Field of view 393 mm wide, 5.00 mm slice spacing. Slice 36/52. Liver. CT image.
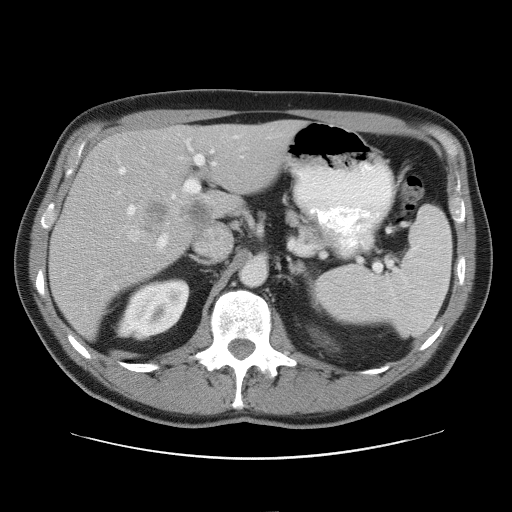 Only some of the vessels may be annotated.
Hepatic vessel: 160:170:163:174, 119:168:124:174, 193:154:203:164, 268:137:270:138, 128:230:143:241, 165:224:168:226, 202:196:209:202, 157:234:167:251, 115:192:119:194, 170:178:199:203, 172:207:178:211, 210:149:213:152, 212:162:216:166, 234:136:239:138, 126:204:140:215.
Liver tumor: 182:202:212:225, 146:204:170:232.